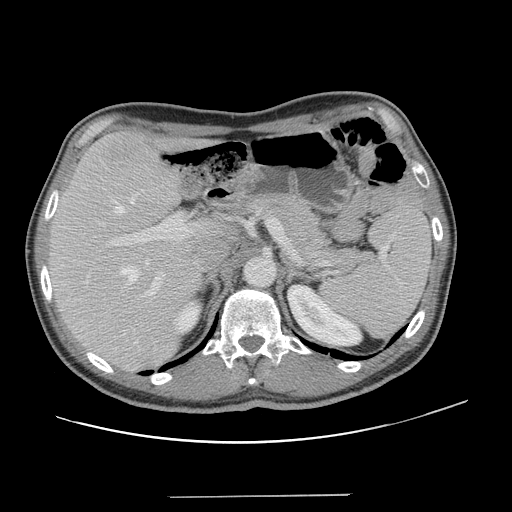

Abdomen; CT; Image size 512x512
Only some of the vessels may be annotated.
Hepatic vessel = x1=121 y1=268 x2=137 y2=282, x1=109 y1=239 x2=120 y2=244, x1=144 y1=275 x2=160 y2=295, x1=113 y1=201 x2=123 y2=213, x1=146 y1=261 x2=148 y2=264, x1=161 y1=274 x2=164 y2=275, x1=128 y1=194 x2=138 y2=202, x1=101 y1=224 x2=103 y2=225, x1=135 y1=341 x2=136 y2=343.